Slice 507 of 547; CT scan slice; Abdomen
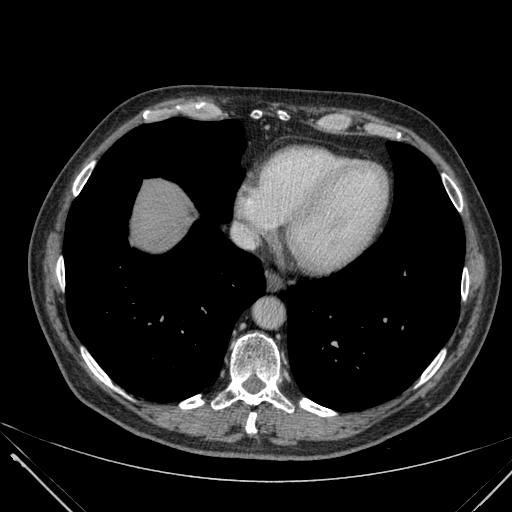
• liver: (131, 180, 197, 250)